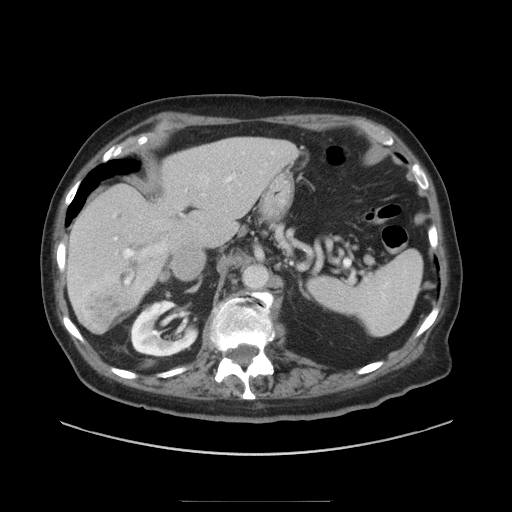
CT

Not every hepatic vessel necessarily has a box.
Hepatic vessel = bbox(227, 173, 235, 181); bbox(199, 174, 209, 184); bbox(125, 274, 132, 284); bbox(113, 237, 117, 240); bbox(140, 241, 166, 259); bbox(122, 248, 135, 258); bbox(112, 214, 115, 217).
Liver tumor = bbox(81, 282, 132, 329).